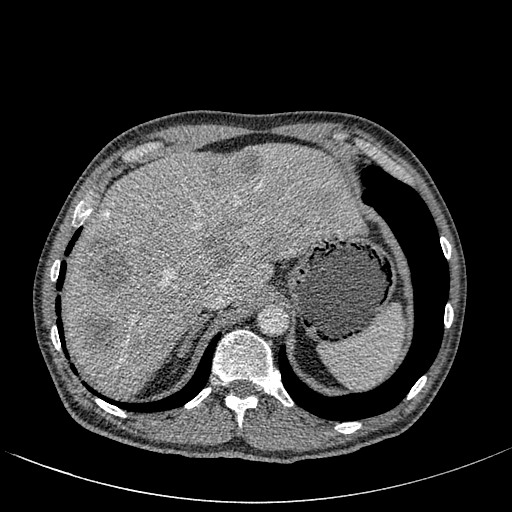

CT scan slice.
Liver at region(63, 144, 369, 396).
Liver lesion at region(205, 229, 237, 265); region(264, 236, 276, 246); region(85, 233, 132, 290); region(205, 151, 263, 187); region(317, 193, 329, 206); region(82, 313, 117, 348).